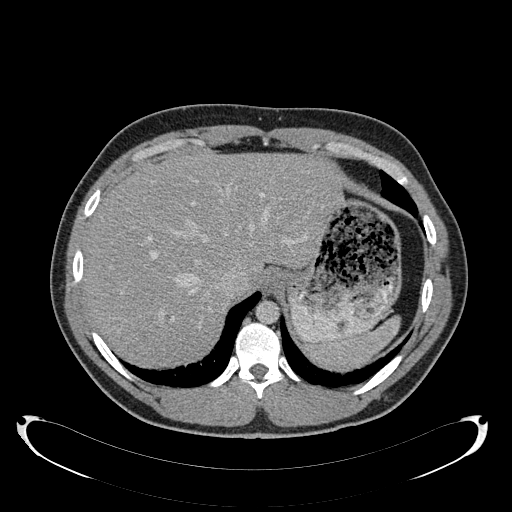

Computed tomography, 512x512 px
Annotated regions:
• liver: (83, 154, 337, 363)